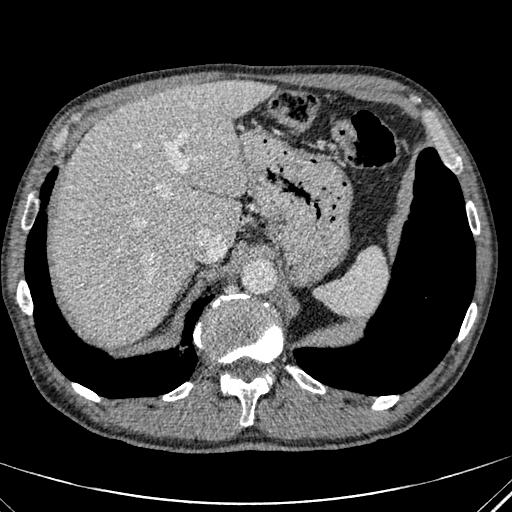

CT scan slice; 512x512; Liver
Liver: l=55, t=80, r=275, b=344.